Brain
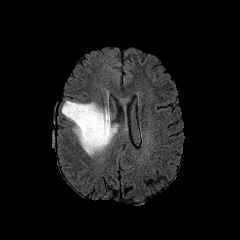
FLAIR magnetic resonance.
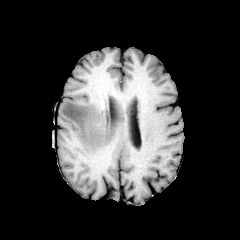
T1-weighted MR image.
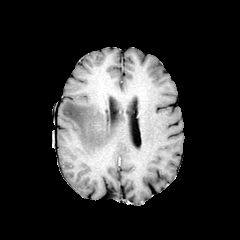
Post-contrast T1-weighted MR image of the same slice.
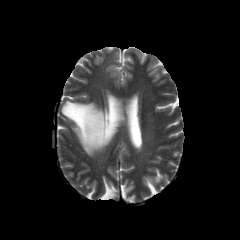
T2-weighted magnetic resonance.
<segmentation>
  <edema>[60, 100, 118, 156]</edema>
</segmentation>